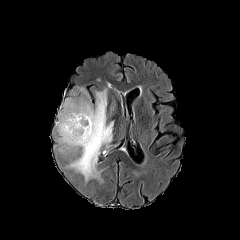
FLAIR MRI.
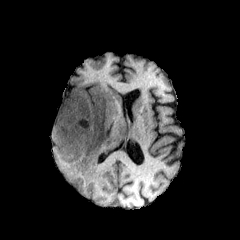
Same slice, T1-weighted MRI.
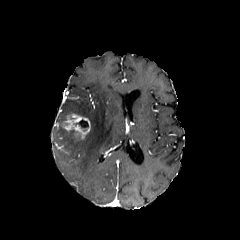
Same slice, post-contrast T1-weighted MRI.
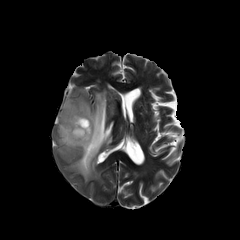
Same slice, T2-weighted MR image.
240x240; Head
The edema is at rect(54, 83, 113, 184). The enhancing tumor is at rect(60, 113, 90, 141). The non-enhancing tumor core is located at rect(76, 119, 89, 128).